Slice 394/836 | Field of view 348 mm wide, 0.80 mm slice spacing | Computed tomography 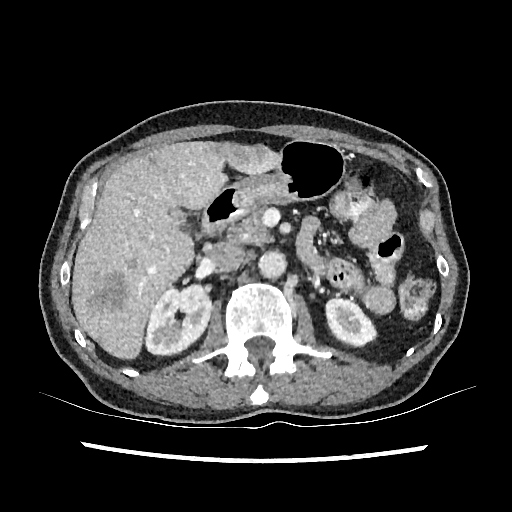 2 liver regions are located at [72, 142, 227, 357], [230, 149, 279, 173]. 2 kidney regions appear at [146, 285, 211, 354], [326, 299, 375, 345]. 3 hepatic lesion regions are located at [87, 271, 127, 310], [210, 143, 267, 165], [127, 259, 135, 268].